Image width 240 mm
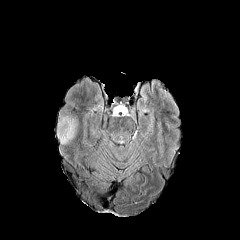
FLAIR magnetic resonance.
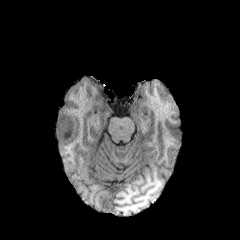
T1-weighted MR of the same slice.
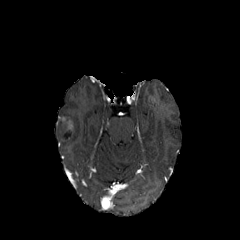
Post-contrast T1-weighted MRI.
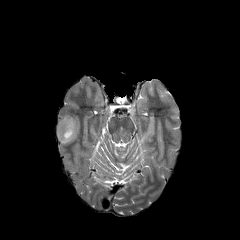
Same slice, T2-weighted MR.
edema: bbox=[56, 132, 75, 145] | enhancing tumor: bbox=[65, 119, 73, 131] | non-enhancing tumor core: bbox=[56, 119, 74, 141]